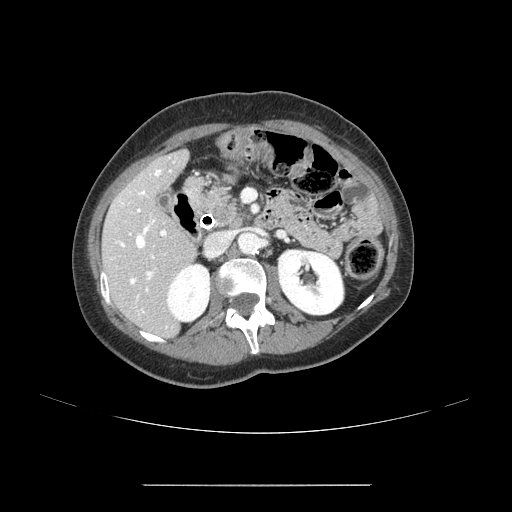 Abdomen | CT image | 512x512 px

The pancreas is bounded by 185, 178, 247, 231. The pancreatic tumor appears at 212, 202, 231, 221.